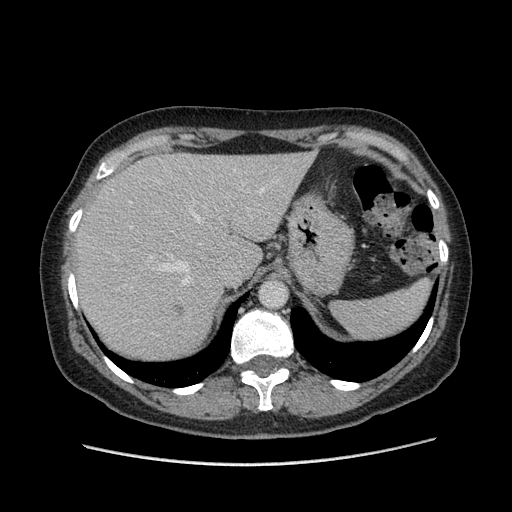

Abdomen | Computed tomography
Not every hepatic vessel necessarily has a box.
Hepatic vessel at [182,275,190,283], [149,256,152,259], [158,261,188,272], [186,199,203,223], [204,206,206,207], [125,284,132,290], [134,276,137,279].